Image width 386 mm; CT slice

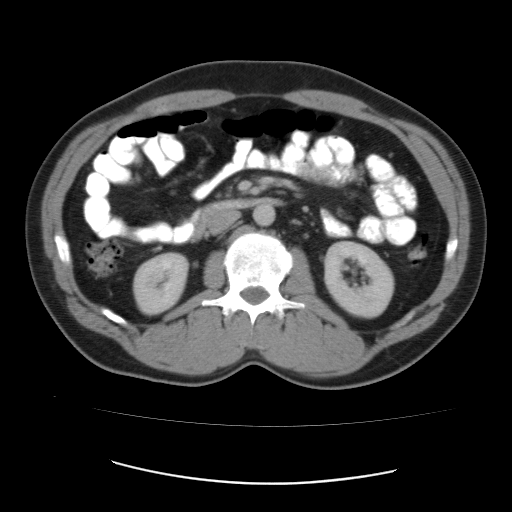
colon_tumor:
  - bbox=[408, 246, 426, 260]